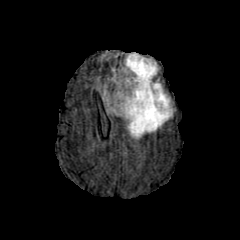
FLAIR magnetic resonance.
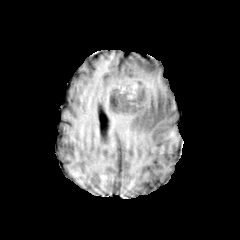
T1-weighted MR.
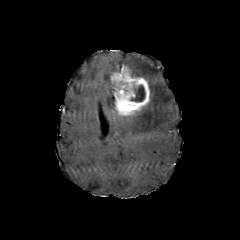
Post-contrast T1-weighted magnetic resonance.
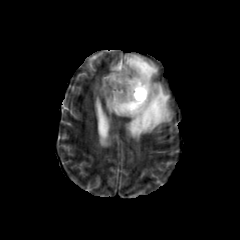
T2-weighted magnetic resonance.
Brain
- enhancing tumor: <box>111,65,149,115</box>
- edema: <box>123,53,172,138</box>, <box>102,85,117,114</box>
- non-enhancing tumor core: <box>132,85,145,101</box>